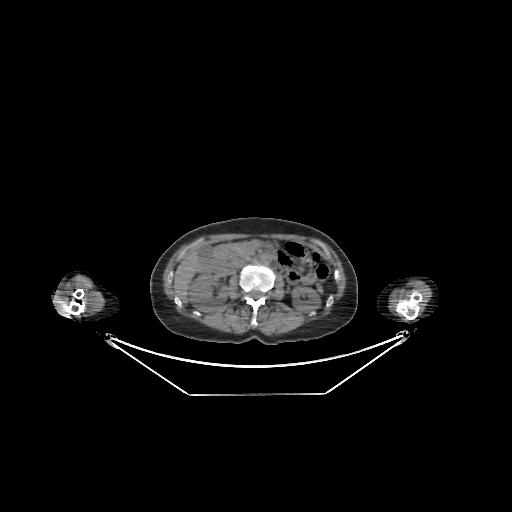 Abdomen | Computed tomography
{"liver": ["174:252:212:300"], "kidney": ["188:271:230:311", "291:284:321:316"]}